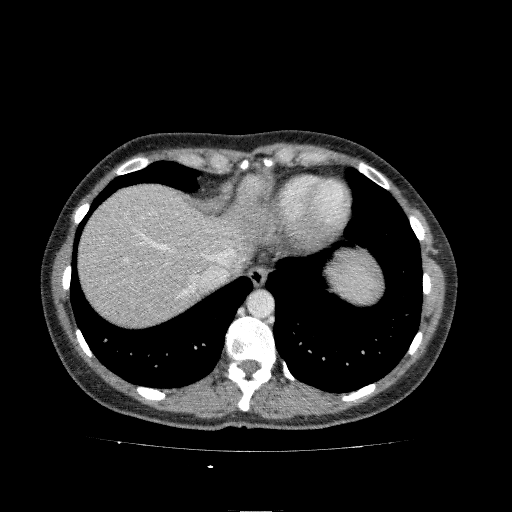
Computed tomography

{"liver": ["(left=79, top=176, right=271, bottom=325)"]}